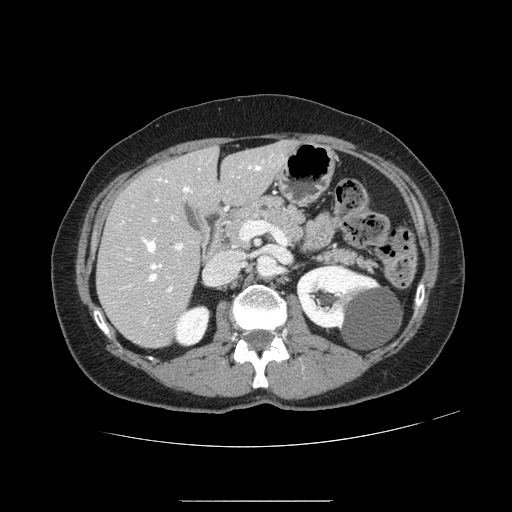 CT slice

Segmented structures:
- pancreas: {"x1": 206, "y1": 195, "x2": 378, "y2": 274}